CT image. Slice 319/781. 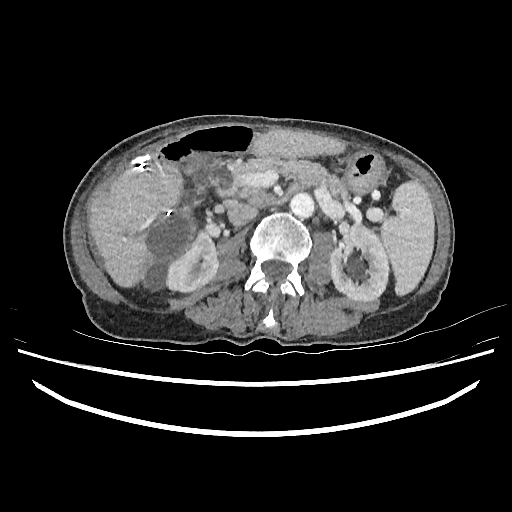
3 liver regions appear at x1=253, y1=129, x2=346, y2=156; x1=89, y1=163, x2=184, y2=286; x1=179, y1=231, x2=193, y2=253. 2 kidney regions are bounded by x1=330, y1=228, x2=388, y2=301; x1=167, y1=221, x2=219, y2=291. The liver lesion is at x1=142, y1=214, x2=193, y2=289.